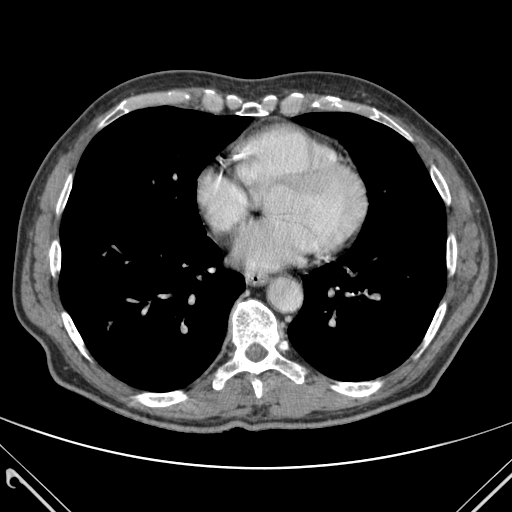
CT slice.
<segmentation>
  <bone>x1=252, y1=379, x2=261, y2=397; x1=431, y1=167, x2=450, y2=203; x1=100, y1=101, x2=129, y2=125; x1=62, y1=313, x2=87, y2=357; x1=213, y1=300, x2=303, y2=389; x1=49, y1=237, x2=60, y2=278; x1=321, y1=96, x2=344, y2=106; x1=137, y1=391, x2=186, y2=406; x1=362, y1=109, x2=409, y2=137; x1=447, y1=236, x2=456, y2=272; x1=332, y1=382, x2=380, y2=396; x1=236, y1=103, x2=269, y2=115; x1=425, y1=304, x2=445, y2=345; x1=56, y1=175, x2=71, y2=218</bone>
  <lung>x1=288, y1=112, x2=446, y2=380; x1=59, y1=106, x2=250, y2=391</lung>
</segmentation>